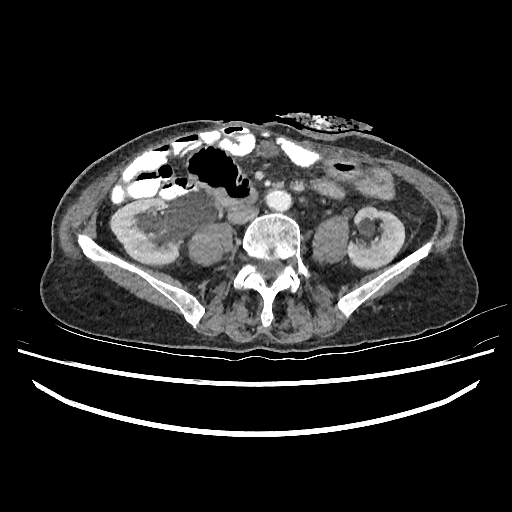 CT image.
2 kidney regions appear at (111,197,178,263), (348,208,404,267).